Slice 53/155; Brain
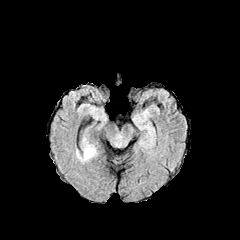
FLAIR MR.
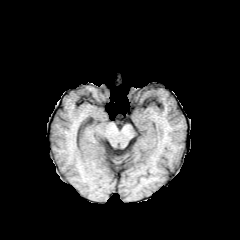
Same slice, T1-weighted MRI.
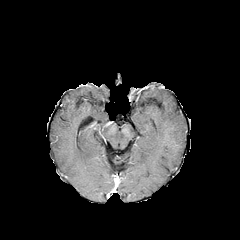
Post-contrast T1-weighted magnetic resonance of the same slice.
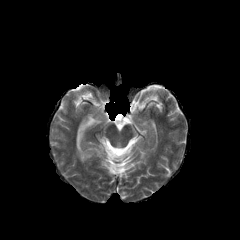
T2-weighted MR.
Edema = <bbox>76, 144, 97, 161</bbox>.